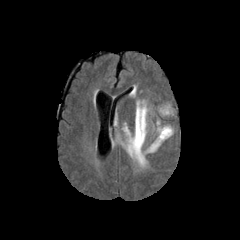
FLAIR MRI.
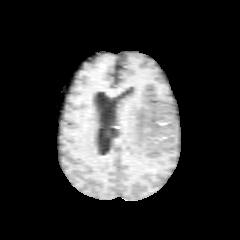
T1-weighted MRI.
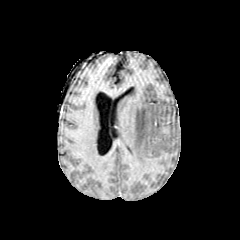
Post-contrast T1-weighted magnetic resonance of the same slice.
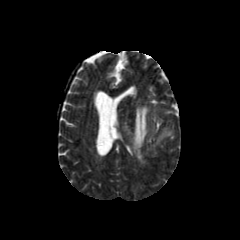
T2-weighted MR.
Brain
edema: 126,101,147,165; 145,126,172,152; 160,105,171,114